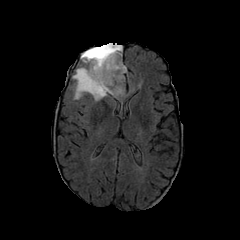
FLAIR MRI.
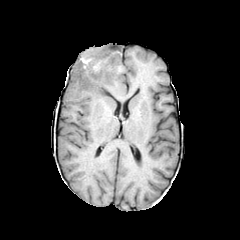
T1-weighted MRI of the same slice.
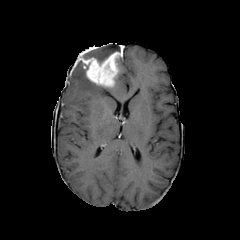
Post-contrast T1-weighted magnetic resonance.
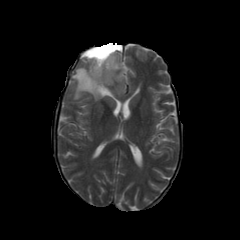
T2-weighted magnetic resonance.
Brain
The enhancing tumor is at <box>79,46,123,87</box>. The edema is located at <box>70,58,127,101</box>. 3 non-enhancing tumor core regions are located at <box>78,68,96,87</box>, <box>98,86,111,93</box>, <box>83,44,122,62</box>.